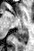
MRI
The posterior hippocampus is located at x1=14, y1=29, x2=27, y2=43.